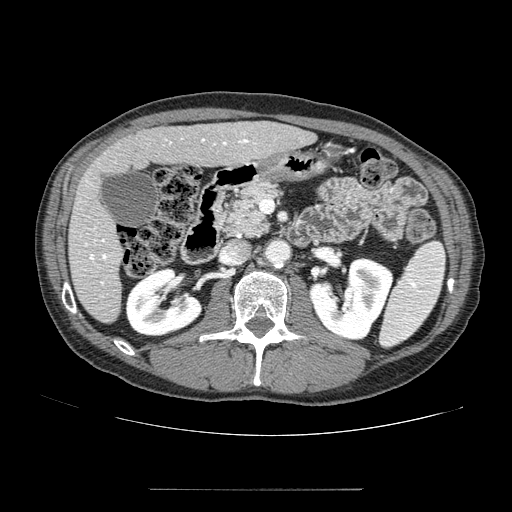 CT image.

Annotated regions:
- pancreas: box(219, 183, 284, 238)